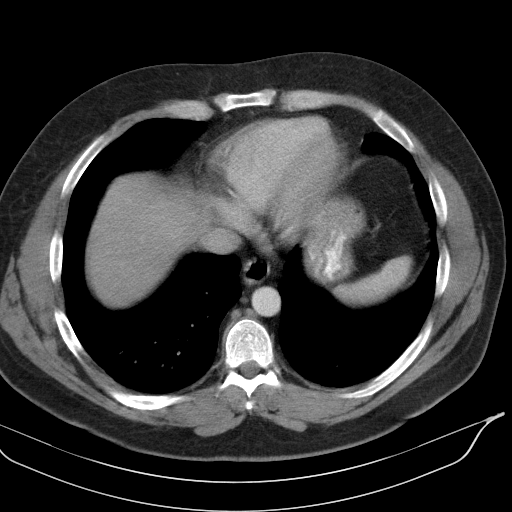
512x512 px. Computed tomography. {"spleen": ["box(340, 256, 411, 306)"]}